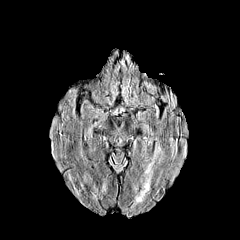
FLAIR magnetic resonance.
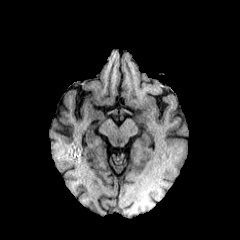
T1-weighted MR image.
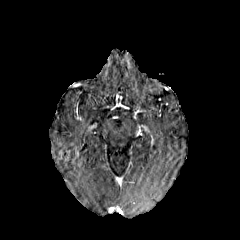
Same slice, post-contrast T1-weighted MR image.
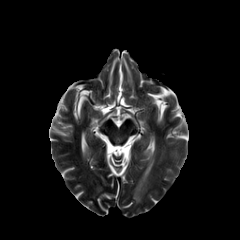
Same slice, T2-weighted MR.
Head.
2 edema regions are located at (146, 164, 152, 183), (134, 196, 141, 203).